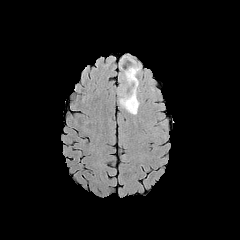
FLAIR magnetic resonance.
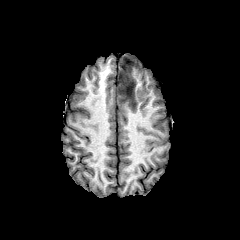
T1-weighted MRI.
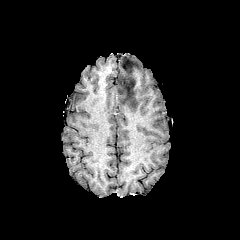
Post-contrast T1-weighted MRI.
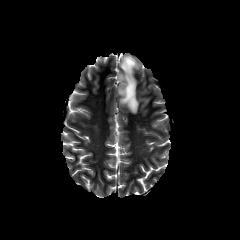
T2-weighted MR image of the same slice.
The non-enhancing tumor core is at l=118, t=57, r=136, b=106. 2 edema regions appear at l=119, t=59, r=141, b=114; l=118, t=54, r=130, b=82.